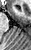

Image size 31x50. MR. Medial temporal lobe.

Segmented structures:
* anterior hippocampus: 18, 9, 21, 11